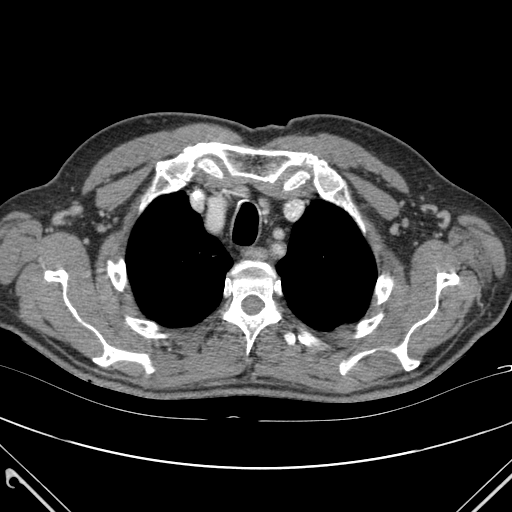 CT scan slice; Thorax
* lung: box=[276, 200, 376, 330]; box=[126, 191, 232, 327]
* bone: box=[376, 276, 392, 303]; box=[223, 261, 280, 353]; box=[141, 142, 344, 209]; box=[356, 314, 382, 337]; box=[340, 351, 369, 374]; box=[393, 273, 458, 370]; box=[108, 260, 125, 290]; box=[285, 334, 294, 343]; box=[126, 317, 163, 337]; box=[299, 332, 315, 344]; box=[45, 270, 153, 373]; box=[349, 210, 362, 227]